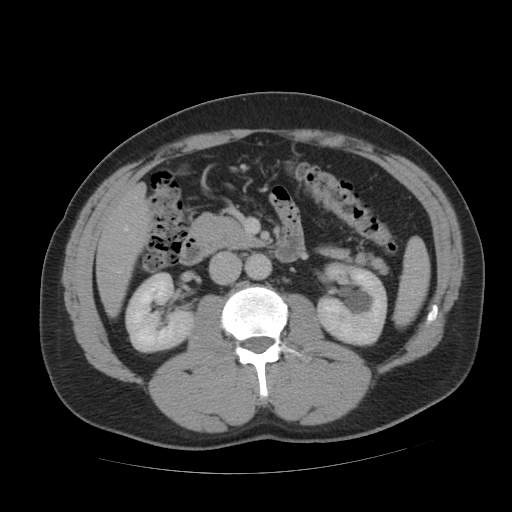 Computed tomography
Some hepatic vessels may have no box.
Hepatic vessel = box=[123, 225, 128, 231].